FLAIR MRI.
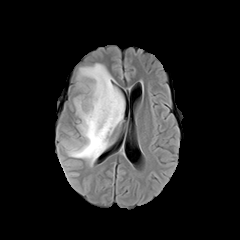
T1-weighted MRI.
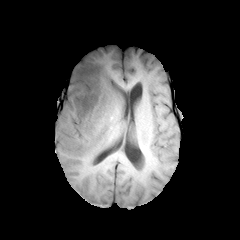
Post-contrast T1-weighted magnetic resonance.
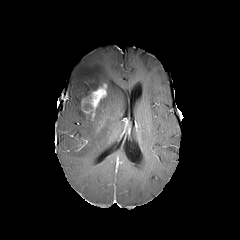
T2-weighted MRI.
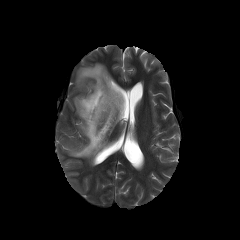
Head
{
  "edema": [
    "(x1=63, y1=63, x2=124, y2=165)"
  ],
  "non-enhancing_tumor_core": [
    "(x1=86, y1=82, x2=105, y2=96)",
    "(x1=92, y1=86, x2=107, y2=115)"
  ],
  "enhancing_tumor": [
    "(x1=81, y1=83, x2=106, y2=113)"
  ]
}